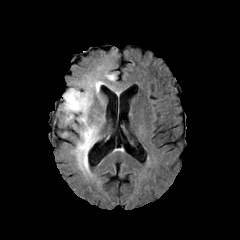
FLAIR MR image.
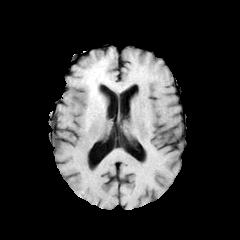
T1-weighted MRI.
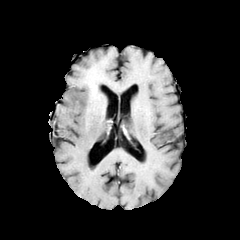
Same slice, post-contrast T1-weighted MR image.
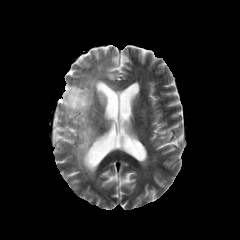
T2-weighted MR image.
Head.
The non-enhancing tumor core is bounded by rect(86, 76, 105, 104). 2 edema regions appear at rect(92, 66, 121, 103); rect(61, 77, 99, 177).